FLAIR MRI.
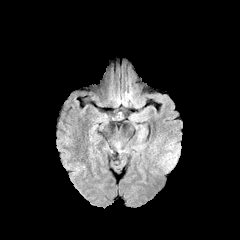
T1-weighted MR image.
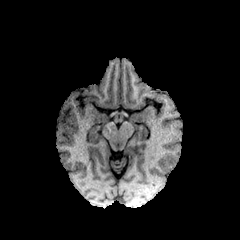
Post-contrast T1-weighted MR image.
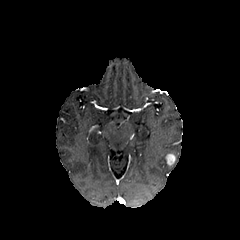
T2-weighted MR image.
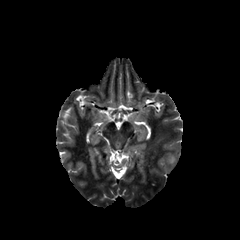
Brain
The enhancing tumor lies within (x1=164, y1=153, x2=176, y2=165).